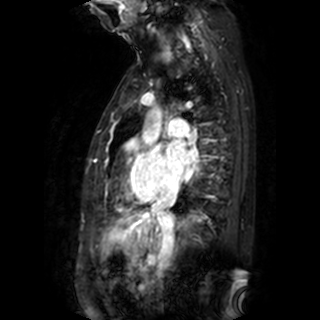
Heart. Magnetic resonance. left atrium: (165, 140, 196, 174)